Slice 85 of 155
FLAIR MR image.
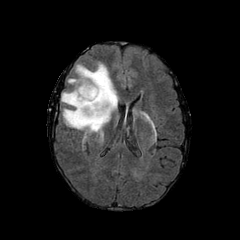
T1-weighted magnetic resonance.
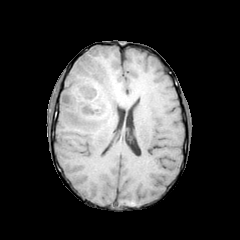
Post-contrast T1-weighted MR image.
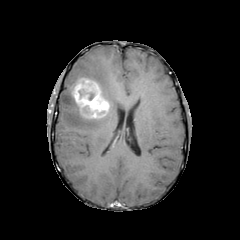
T2-weighted MRI.
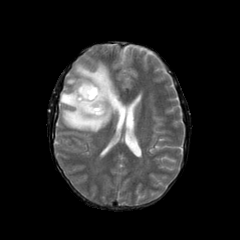
{
  "enhancing_tumor": [
    "left=72, top=78, right=109, bottom=118"
  ],
  "edema": [
    "left=61, top=62, right=118, bottom=132"
  ]
}